512x512 px, Image width 400 mm, CT scan slice, Liver

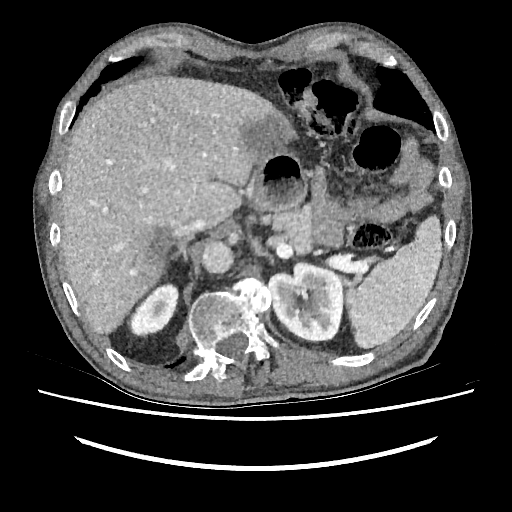 2 focal liver lesion regions are located at <bbox>240, 116, 288, 155</bbox>, <bbox>142, 227, 171, 279</bbox>. 2 kidney regions are bounded by <bbox>131, 285, 177, 334</bbox>, <bbox>268, 263, 342, 340</bbox>. The liver is bounded by <bbox>61, 76, 297, 333</bbox>.